Computed tomography. Slice index 62. Liver. 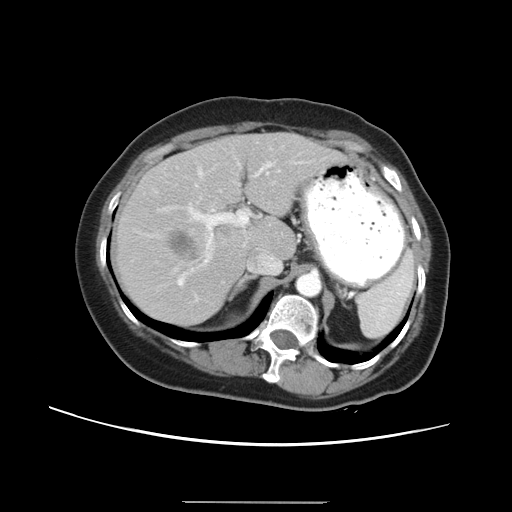

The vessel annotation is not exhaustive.
Liver tumor — bbox=[172, 232, 192, 252].
Hepatic vessel — bbox=[198, 169, 202, 175]; bbox=[178, 273, 185, 284]; bbox=[188, 204, 249, 262]; bbox=[175, 268, 176, 269]; bbox=[278, 170, 279, 171]; bbox=[257, 162, 271, 173].